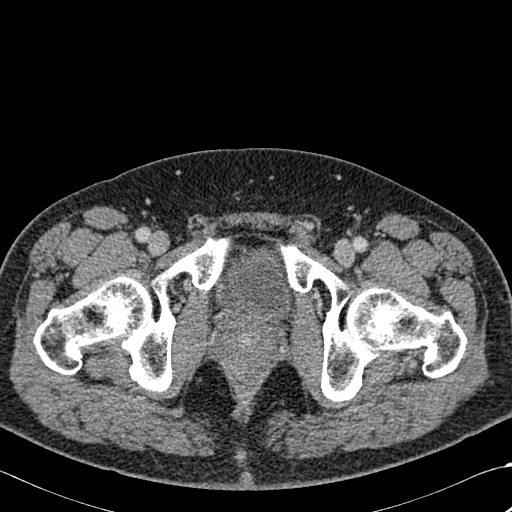
Computed tomography, 512x512
Bone: x1=281 y1=246 x2=466 y2=401, x1=34 y1=238 x2=228 y2=391.